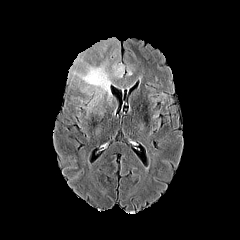
FLAIR MRI.
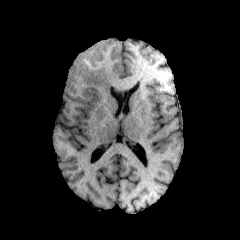
T1-weighted MR image of the same slice.
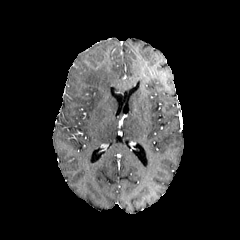
Post-contrast T1-weighted MR image.
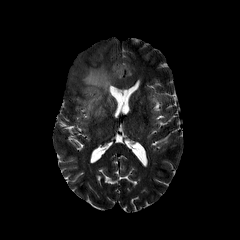
T2-weighted MR.
Brain
Annotated regions:
* edema: (126,62,132,76), (69,58,124,112)